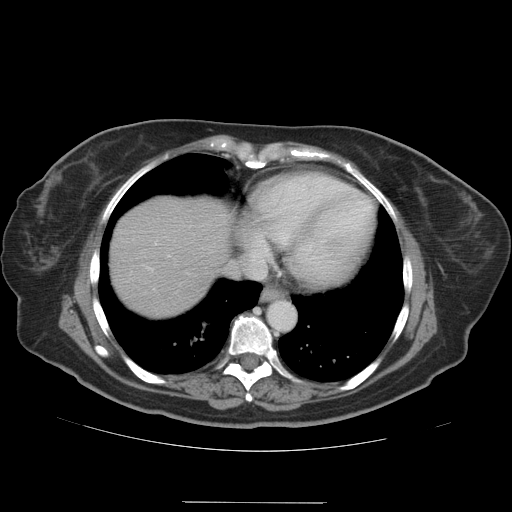 Computed tomography; 512x512

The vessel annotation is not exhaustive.
The hepatic vessel lies within {"x1": 218, "y1": 270, "x2": 221, "y2": 271}.